Brain | Slice 53/155
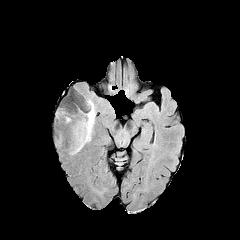
FLAIR MRI.
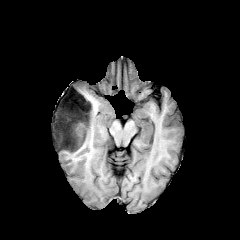
T1-weighted MRI of the same slice.
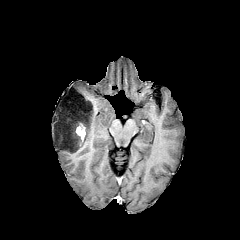
Post-contrast T1-weighted magnetic resonance of the same slice.
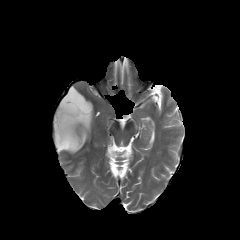
T2-weighted magnetic resonance of the same slice.
The edema is bounded by box=[84, 99, 95, 143]. The non-enhancing tumor core lies within box=[55, 95, 92, 152]. The enhancing tumor lies within box=[76, 123, 85, 141].